Liver. CT scan slice.

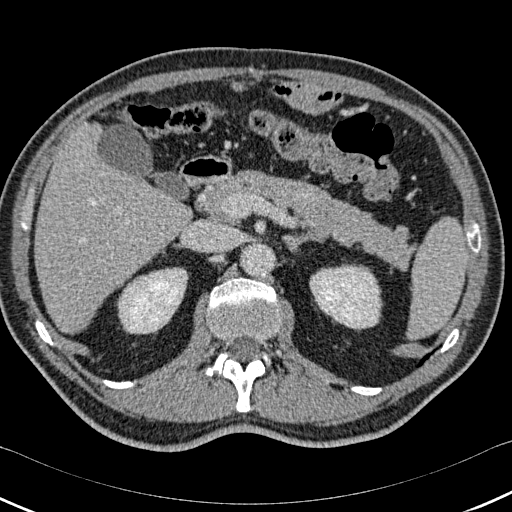 Annotated regions:
* bone: 467,224,480,251; 352,387,380,394; 104,380,132,388; 207,278,280,339; 441,329,458,351; 206,353,264,411; 36,321,52,344
* liver: 35,123,191,332
* kidney: 310,266,379,327; 119,268,186,333
* lung: 415,344,441,367